Slice 77/155
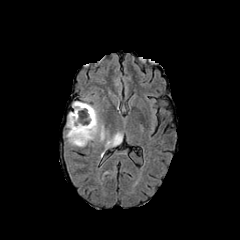
FLAIR MR.
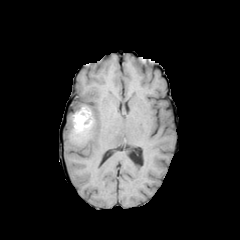
T1-weighted MR image of the same slice.
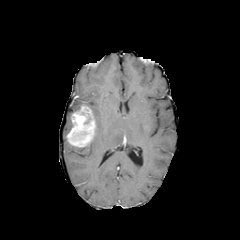
Same slice, post-contrast T1-weighted MR image.
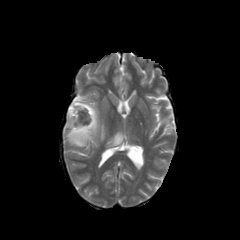
T2-weighted MR image.
The non-enhancing tumor core is bounded by (x1=79, y1=111, x2=89, y2=125). 3 edema regions are bounded by (x1=106, y1=132, x2=122, y2=147), (x1=67, y1=112, x2=72, y2=132), (x1=72, y1=97, x2=106, y2=142). The enhancing tumor is located at (x1=66, y1=106, x2=96, y2=146).